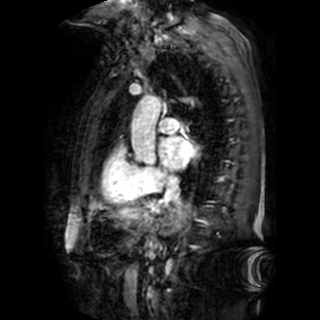 Cardiac; Image size 320x320; MRI
<segmentation>
  <left_atrium>[x1=159, y1=137, x2=199, y2=170]</left_atrium>
</segmentation>